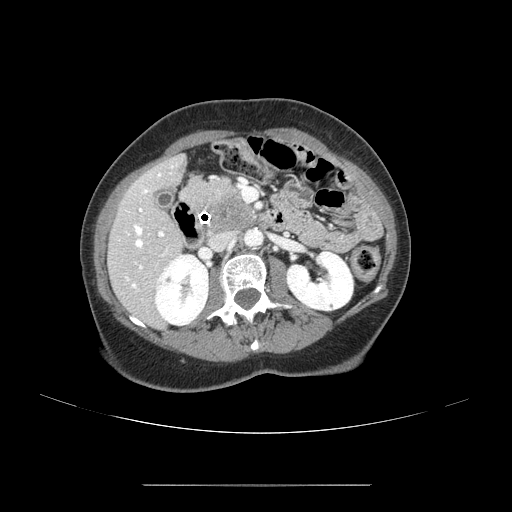

CT image
pancreatic tumor: box=[209, 196, 253, 230] | pancreas: box=[183, 177, 256, 241]